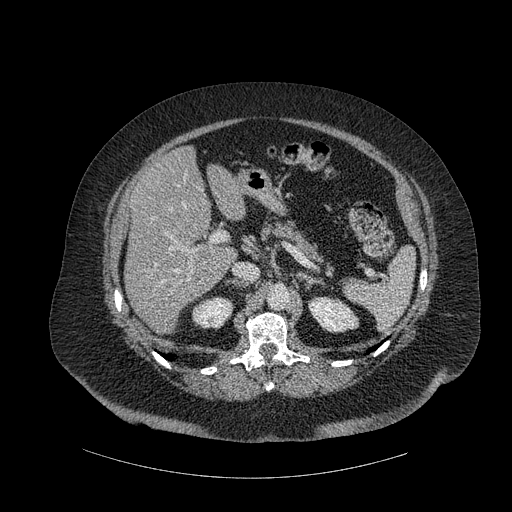

CT scan slice.

liver:
  - [207,164,244,217]
  - [125,145,236,334]
kidney:
  - [193,298,232,327]
  - [309,297,357,331]
bone:
  - [230,313,309,370]
  - [152,351,170,368]
  - [201,367,216,374]
  - [374,341,389,355]
  - [332,360,351,366]
  - [114,290,121,311]
  - [420,270,426,289]